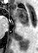

MR image
• anterior hippocampus: left=15, top=8, right=28, bottom=24
• posterior hippocampus: left=25, top=29, right=26, bottom=33; left=22, top=24, right=27, bottom=28